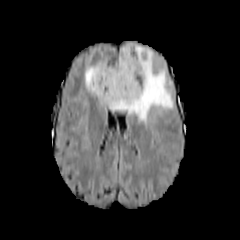
FLAIR magnetic resonance.
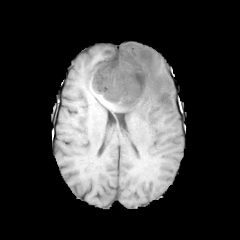
T1-weighted MR image.
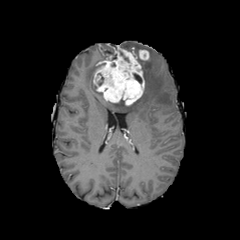
Post-contrast T1-weighted magnetic resonance.
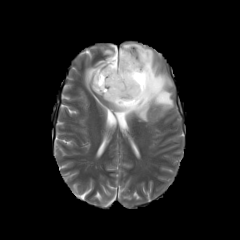
T2-weighted MR image of the same slice.
240x240 px
{
  "edema": [
    "[x1=103, y1=43, x2=173, y2=123]",
    "[x1=85, y1=66, x2=103, y2=97]"
  ],
  "non-enhancing_tumor_core": [
    "[x1=133, y1=72, x2=141, y2=84]",
    "[x1=136, y1=54, x2=144, y2=71]"
  ],
  "enhancing_tumor": [
    "[x1=93, y1=48, x2=144, y2=104]",
    "[x1=138, y1=49, x2=148, y2=60]"
  ]
}